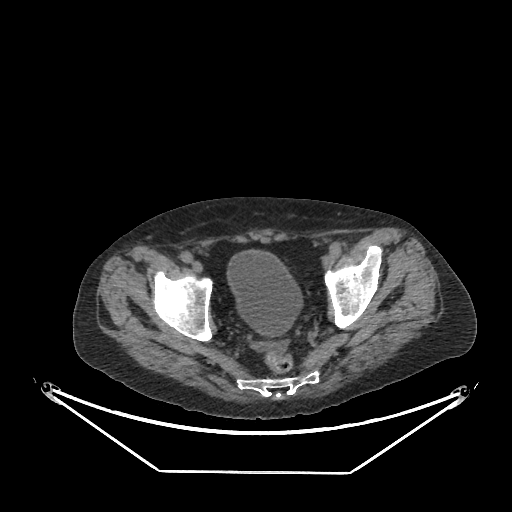
512x512 px; CT image
urinary bladder: {"x1": 226, "y1": 249, "x2": 303, "y2": 338}